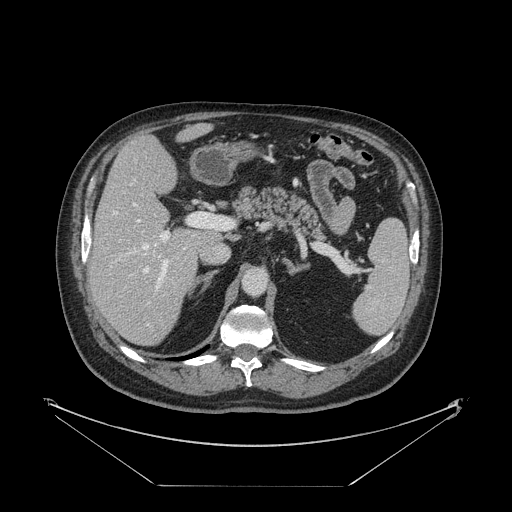

Computed tomography | 512x512 | Abdomen
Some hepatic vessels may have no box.
Hepatic vessel — [133,203,135,205], [158,259,168,284], [137,220,139,221].